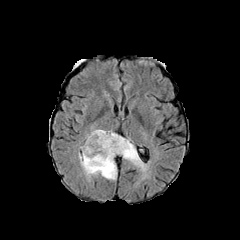
FLAIR MR image.
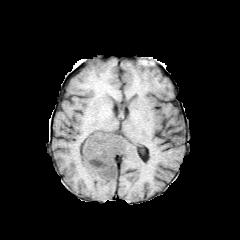
Same slice, T1-weighted MRI.
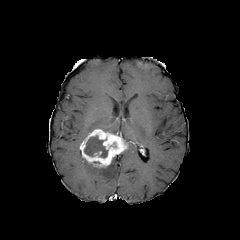
Same slice, post-contrast T1-weighted MRI.
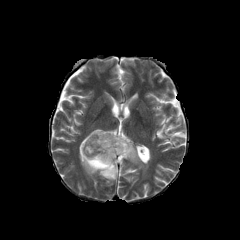
T2-weighted MR of the same slice.
Brain
{
  "non-enhancing_tumor_core": [
    "bbox(85, 136, 107, 157)"
  ],
  "enhancing_tumor": [
    "bbox(79, 129, 132, 168)"
  ],
  "edema": [
    "bbox(78, 152, 117, 180)",
    "bbox(120, 143, 147, 171)"
  ]
}